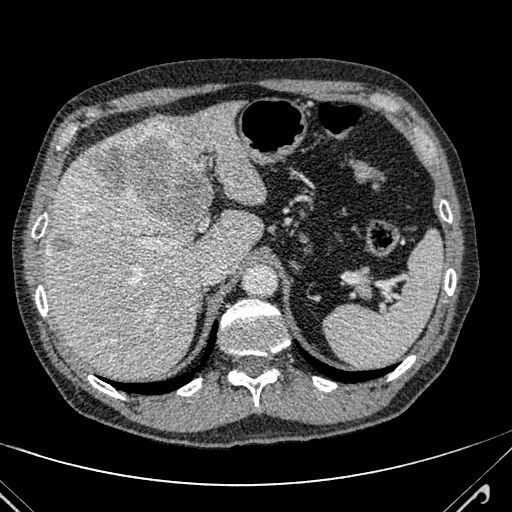 CT slice | Liver
{
  "liver_lesion": [
    "l=92, t=136, r=215, b=229",
    "l=52, t=238, r=69, b=250"
  ],
  "liver": [
    "l=46, t=102, r=265, b=376"
  ]
}